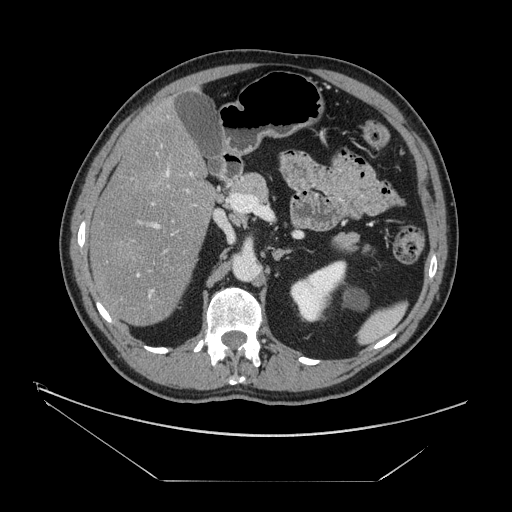

CT | Abdomen

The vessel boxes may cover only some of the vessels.
<segmentation>
  <hepatic_vessel>rect(166, 170, 168, 174); rect(153, 224, 157, 226)</hepatic_vessel>
</segmentation>